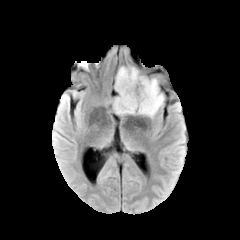
FLAIR MRI.
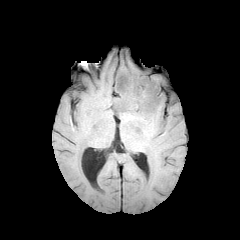
T1-weighted MR of the same slice.
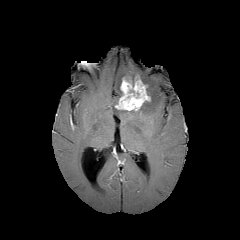
Post-contrast T1-weighted MR image.
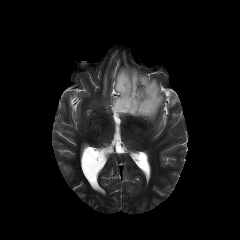
T2-weighted MR of the same slice.
Brain
Enhancing tumor = <bbox>114, 76, 150, 111</bbox>.
Non-enhancing tumor core = <bbox>112, 70, 153, 114</bbox>.
Edema = <bbox>118, 74, 164, 118</bbox>, <bbox>116, 67, 138, 81</bbox>.